CT; Slice index 169; 512x512

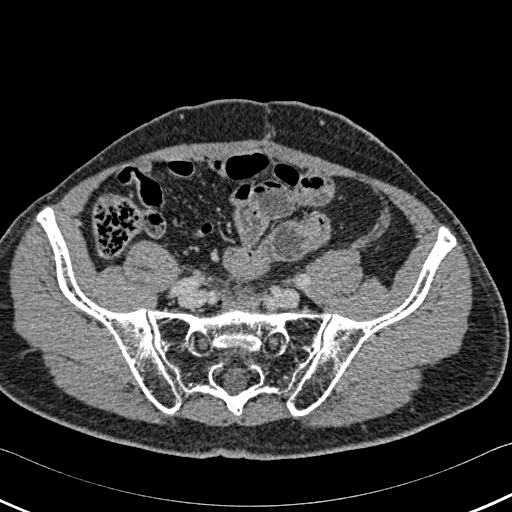
{"bone": ["[37,208,455,416]"]}